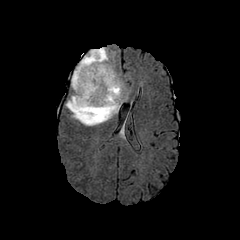
FLAIR MR.
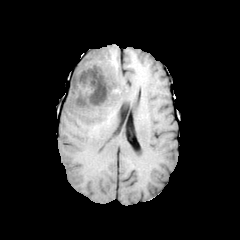
Same slice, T1-weighted magnetic resonance.
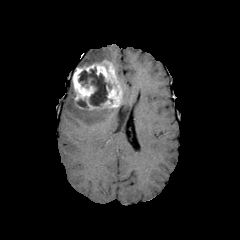
Same slice, post-contrast T1-weighted MRI.
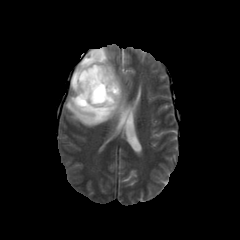
Same slice, T2-weighted MR.
Brain; Image size 240x240
edema: l=65, t=82, r=120, b=126; l=83, t=47, r=110, b=62 | enhancing tumor: l=72, t=60, r=122, b=109 | non-enhancing tumor core: l=79, t=69, r=107, b=106; l=76, t=99, r=87, b=106; l=80, t=59, r=94, b=66